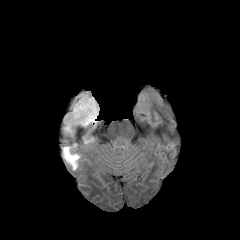
FLAIR MR image.
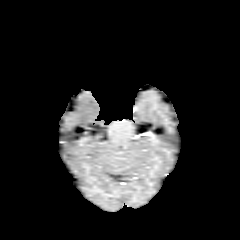
Same slice, T1-weighted MRI.
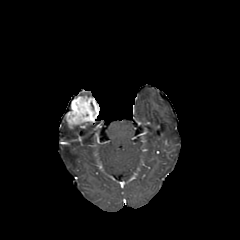
Post-contrast T1-weighted MR image.
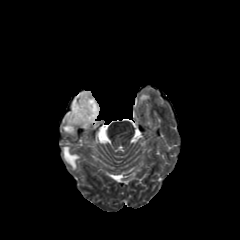
T2-weighted magnetic resonance.
Brain
<segmentation>
  <edema>[63,121,72,133], [62,143,80,170]</edema>
  <enhancing_tumor>[65,93,99,128]</enhancing_tumor>
</segmentation>